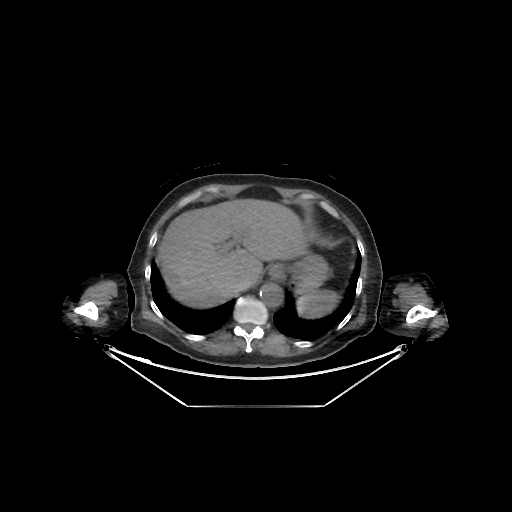

Abdomen, Image size 512x512, CT

Segmented structures:
* liver: 156,200,302,308
* bone: 74,301,97,320; 150,233,156,245; 338,314,350,328; 151,301,162,317; 186,335,204,340; 295,342,310,347; 356,278,361,294; 358,240,363,255; 145,266,150,278; 234,298,266,351; 406,305,436,324
* lung: 273,248,361,340; 150,261,235,334